FLAIR MRI.
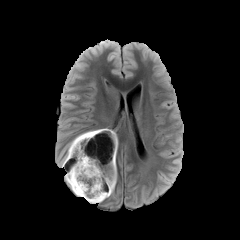
T1-weighted magnetic resonance.
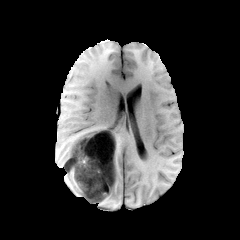
Post-contrast T1-weighted magnetic resonance.
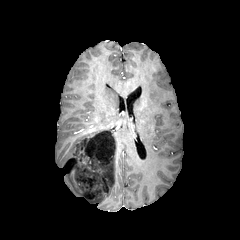
T2-weighted MRI.
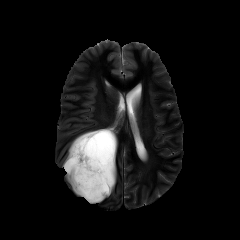
Brain. 240x240 px.
<segmentation>
  <edema>x1=66 y1=173 x2=89 y2=201, x1=63 y1=139 x2=73 y2=166, x1=97 y1=168 x2=116 y2=202</edema>
  <non-enhancing_tumor_core>x1=65 y1=128 x2=117 y2=201</non-enhancing_tumor_core>
</segmentation>